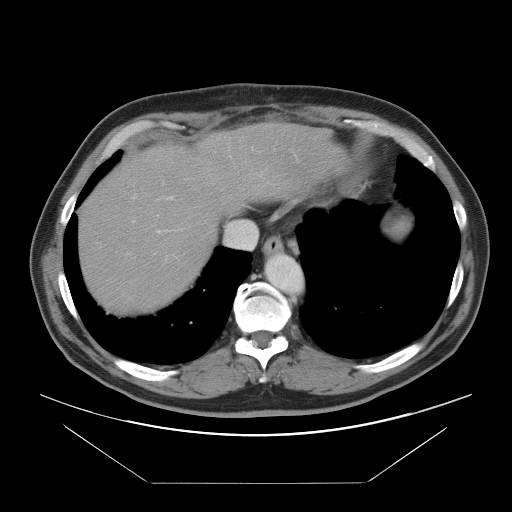
Computed tomography, Abdomen
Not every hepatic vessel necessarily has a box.
hepatic_vessel:
  - region(169, 196, 172, 199)
  - region(157, 230, 159, 232)